CT scan slice. Slice index 125.
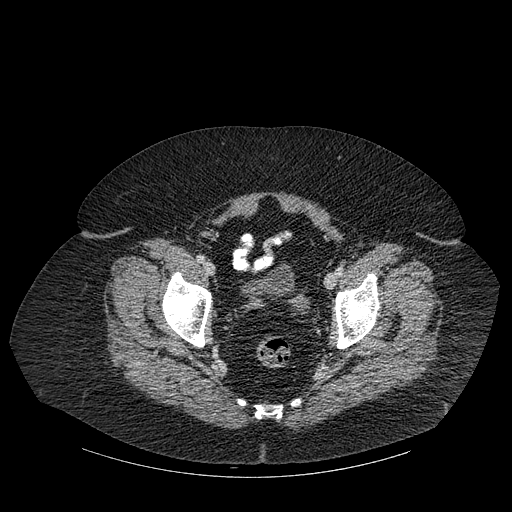

<segmentation>
  <bone>box=[335, 273, 379, 348]; box=[254, 405, 282, 418]; box=[291, 399, 300, 405]; box=[162, 272, 211, 346]</bone>
</segmentation>